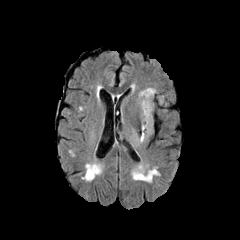
FLAIR MR.
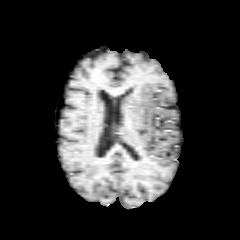
T1-weighted MRI of the same slice.
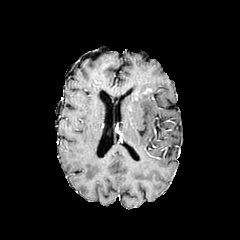
Post-contrast T1-weighted MR image.
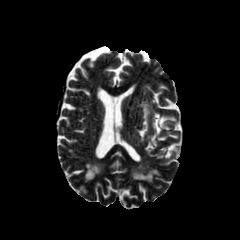
Same slice, T2-weighted magnetic resonance.
Head. 240x240.
The edema is located at (140,87,155,142).